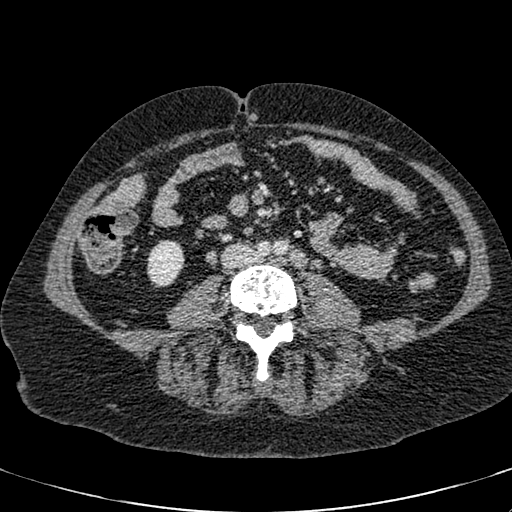

CT | Abdomen
The kidney is located at (148, 241, 183, 285).